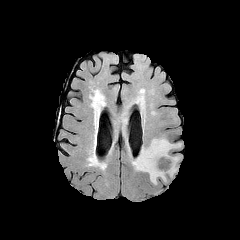
FLAIR MR.
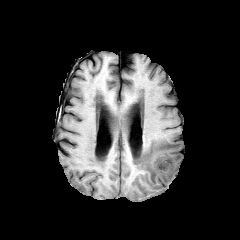
T1-weighted MR of the same slice.
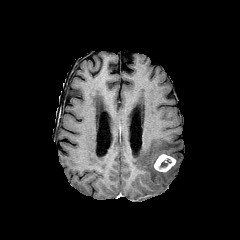
Post-contrast T1-weighted MR.
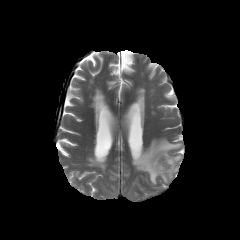
Same slice, T2-weighted MR image.
The edema lies within {"x1": 132, "y1": 138, "x2": 181, "y2": 184}. The enhancing tumor is bounded by {"x1": 153, "y1": 153, "x2": 176, "y2": 172}.